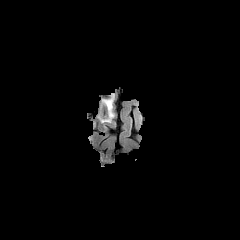
FLAIR MRI.
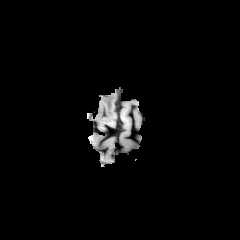
T1-weighted MRI.
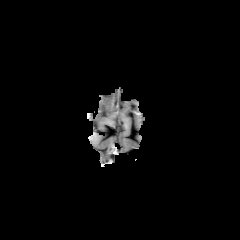
Post-contrast T1-weighted MR of the same slice.
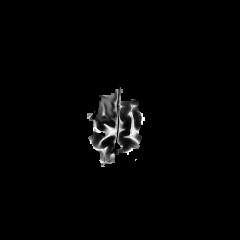
Same slice, T2-weighted MR image.
Brain. Image size 240x240.
{"edema": ["[103, 96, 113, 118]"]}